CT scan slice

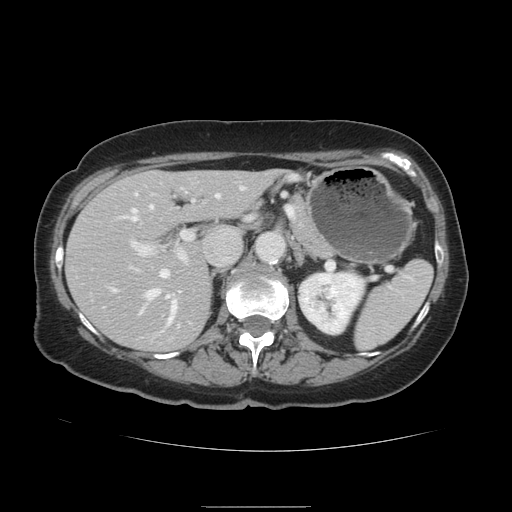
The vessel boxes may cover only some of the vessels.
Hepatic vessel: bounding box x1=176 y1=248 x2=185 y2=260, x1=144 y1=289 x2=159 y2=301, x1=149 y1=205 x2=152 y2=209, x1=239 y1=186 x2=244 y2=190, x1=134 y1=192 x2=136 y2=195, x1=111 y1=288 x2=116 y2=291, x1=159 y1=269 x2=168 y2=277, x1=185 y1=190 x2=186 y2=191, x1=138 y1=307 x2=144 y2=314, x1=117 y1=209 x2=136 y2=220, x1=130 y1=240 x2=154 y2=255, x1=166 y1=295 x2=176 y2=322, x1=215 y1=194 x2=218 y2=197.